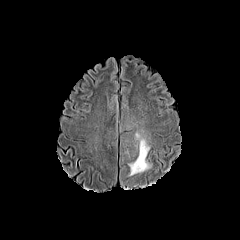
FLAIR MRI.
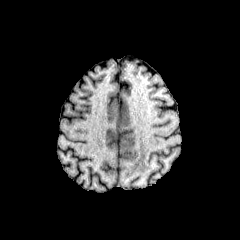
Same slice, T1-weighted MR.
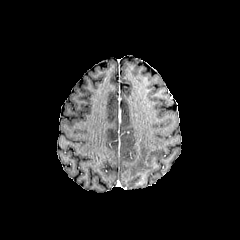
Post-contrast T1-weighted MR image of the same slice.
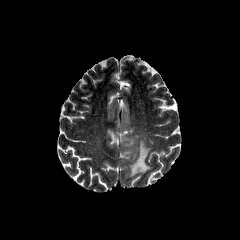
T2-weighted MRI.
Edema = box(128, 132, 150, 176).